Head
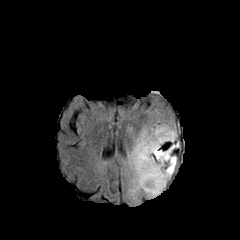
FLAIR MR image.
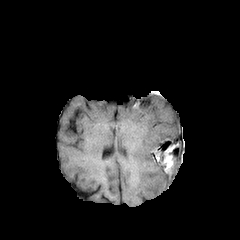
T1-weighted MRI of the same slice.
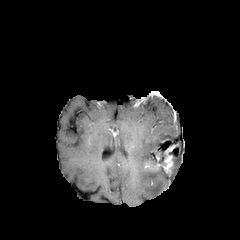
Same slice, post-contrast T1-weighted MR.
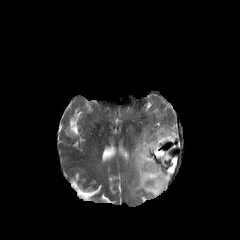
T2-weighted MR.
* edema: (left=126, top=120, right=179, bottom=199)
* enhancing tumor: (left=163, top=145, right=175, bottom=172)